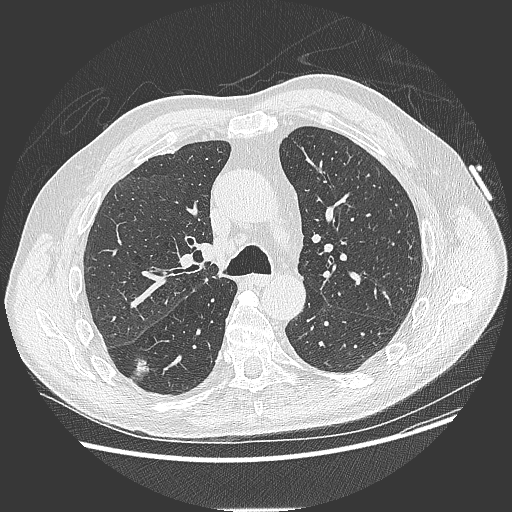 CT scan slice; Thorax
Lung tumor: left=128, top=357, right=149, bottom=384.